CT scan slice. Slice 4 of 129.
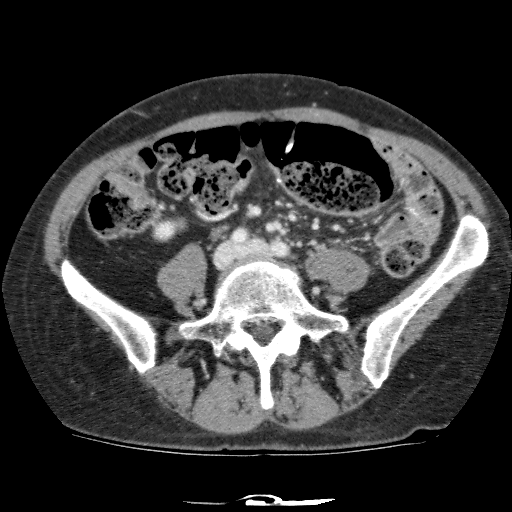 The kidney is at 156,223,172,236.